CT scan slice; Liver; Slice 61/131

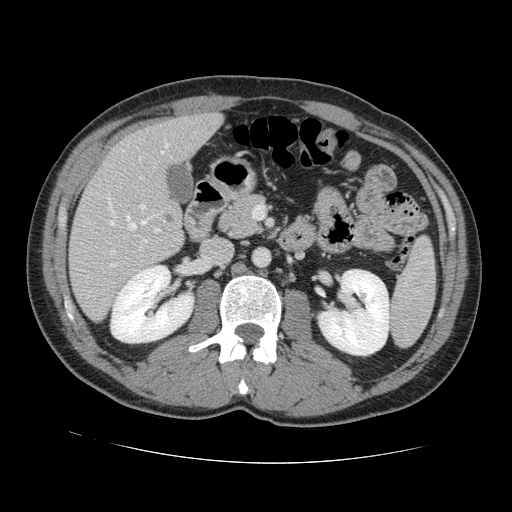
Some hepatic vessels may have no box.
Findings:
- hepatic vessel: (164,139,168,147), (111,249,114,253), (160,150,163,153), (111,263,115,266), (138,158,140,160), (142,240,146,242), (154,228,159,231), (126,215,135,230), (140,205,145,212), (158,212,161,214), (92,222,95,224), (107,195,115,225), (141,215,157,224)
- liver tumor: (164,216,174,224)